FLAIR MR image.
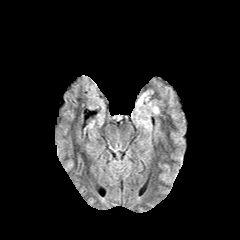
T1-weighted MR.
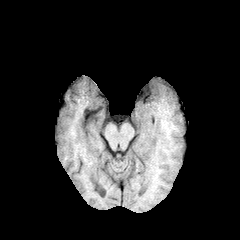
Post-contrast T1-weighted MRI.
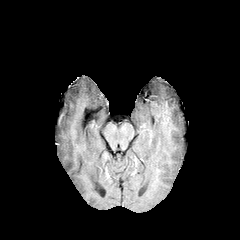
T2-weighted MRI.
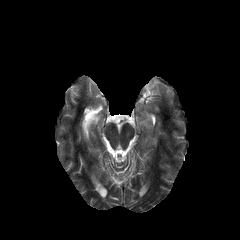
Brain.
edema:
  - rect(136, 91, 158, 119)